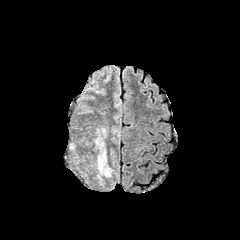
FLAIR MRI.
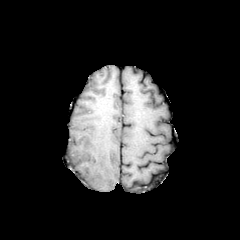
Same slice, T1-weighted MRI.
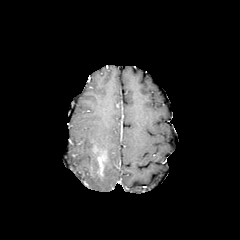
Post-contrast T1-weighted MR image of the same slice.
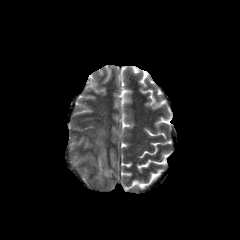
T2-weighted MR of the same slice.
240x240, Head
Enhancing tumor = 97 157 102 175.
Edema = 98 150 110 176.